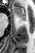 Medial temporal lobe. MR. Segmented structures:
• anterior hippocampus: 14, 7, 25, 19